FLAIR magnetic resonance.
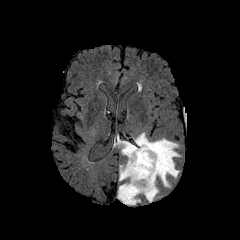
T1-weighted MR.
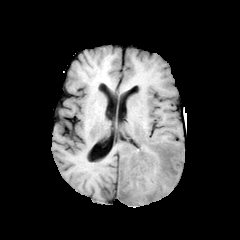
Post-contrast T1-weighted MRI.
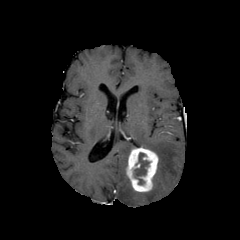
T2-weighted MR image.
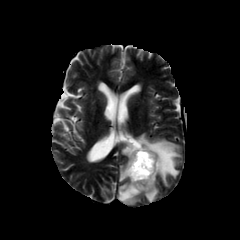
{"edema": ["112, 132, 181, 205"], "non-enhancing_tumor_core": ["136, 153, 147, 175"], "enhancing_tumor": ["125, 145, 159, 192"]}